Liver, CT
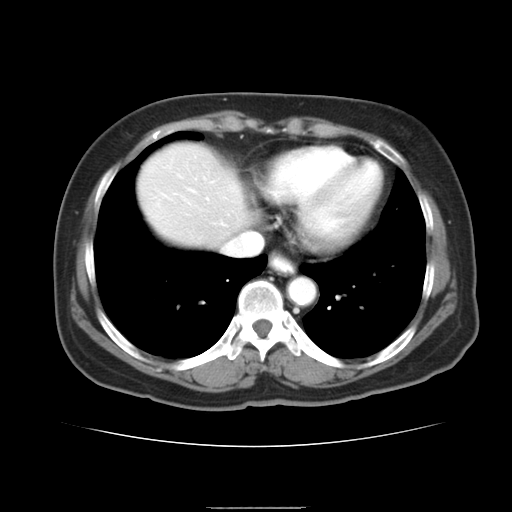 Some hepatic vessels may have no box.
3 hepatic vessel regions are bounded by 206, 198, 207, 199; 210, 181, 212, 183; 189, 189, 193, 191.